CT slice | Image size 512x512

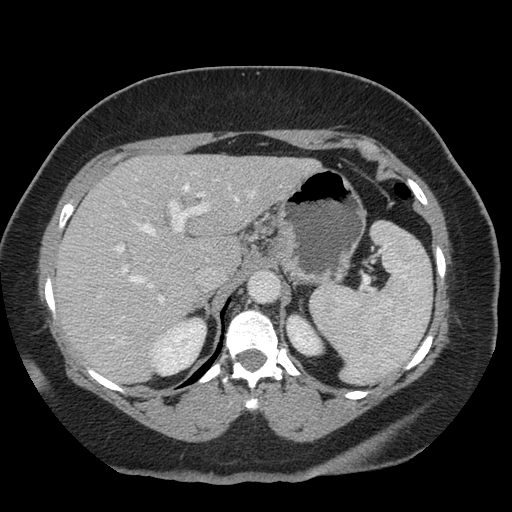

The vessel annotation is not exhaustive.
Findings:
- hepatic vessel (top 15 of 16): box=[113, 246, 123, 251]; box=[170, 201, 183, 231]; box=[229, 186, 230, 189]; box=[137, 224, 153, 233]; box=[131, 276, 143, 283]; box=[110, 336, 128, 346]; box=[122, 267, 126, 274]; box=[248, 191, 254, 197]; box=[159, 297, 163, 303]; box=[198, 193, 204, 197]; box=[134, 222, 136, 223]; box=[235, 197, 237, 200]; box=[191, 205, 208, 214]; box=[148, 284, 152, 287]; box=[183, 184, 189, 190]